Slice 71/155; Image size 240x240
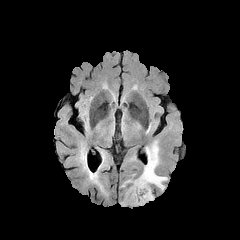
FLAIR MR image.
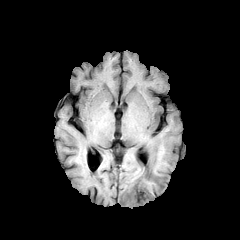
T1-weighted MR.
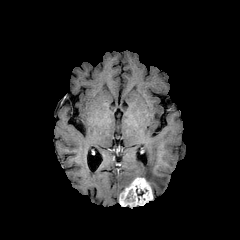
Post-contrast T1-weighted magnetic resonance.
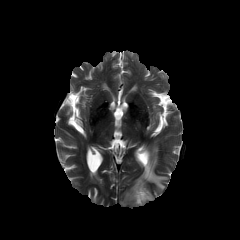
T2-weighted MR of the same slice.
The enhancing tumor is located at (119,177,153,206). The edema is bounded by (140,140,167,190).